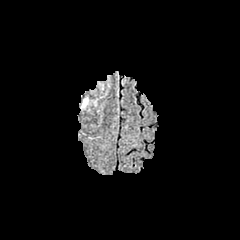
FLAIR magnetic resonance.
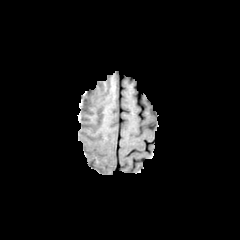
T1-weighted MRI.
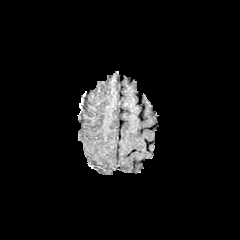
Same slice, post-contrast T1-weighted MR.
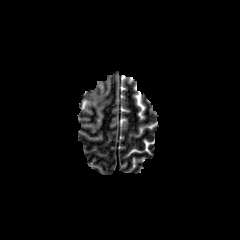
T2-weighted MR of the same slice.
Brain
edema:
  - l=82, t=99, r=89, b=110